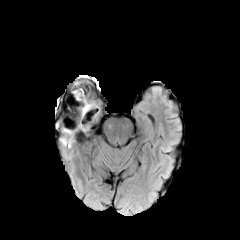
FLAIR MRI.
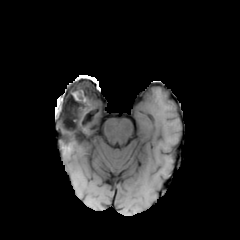
T1-weighted MR.
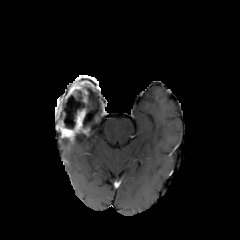
Post-contrast T1-weighted MR of the same slice.
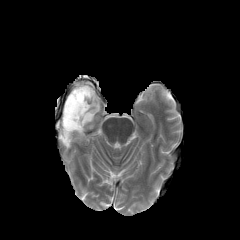
T2-weighted MR image.
Non-enhancing tumor core — <bbox>62, 106, 83, 129</bbox>.
Edema — <bbox>60, 137, 73, 147</bbox>.
Enhancing tumor — <bbox>72, 83, 83, 95</bbox>, <bbox>57, 109, 84, 139</bbox>.